Abdomen. Field of view 404 mm wide, 1.50 mm slice spacing. Slice index 81. CT. 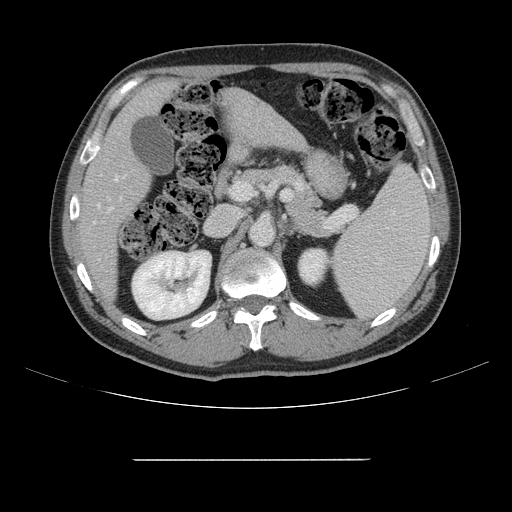
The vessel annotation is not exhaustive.
<segmentation>
  <hepatic_vessel>{"x1": 98, "y1": 204, "x2": 99, "y2": 207}, {"x1": 108, "y1": 207, "x2": 112, "y2": 211}, {"x1": 115, "y1": 176, "x2": 117, "y2": 181}</hepatic_vessel>
</segmentation>